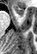

Magnetic resonance | Hippocampus
Anterior hippocampus: 13:5:24:16.